FLAIR MR.
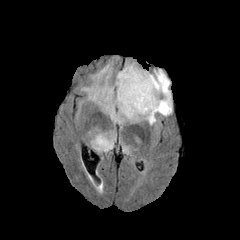
T1-weighted MR image.
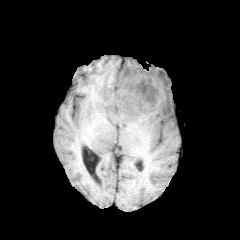
Post-contrast T1-weighted magnetic resonance.
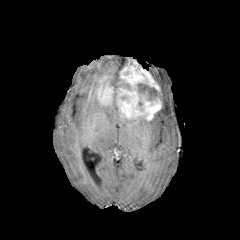
T2-weighted magnetic resonance.
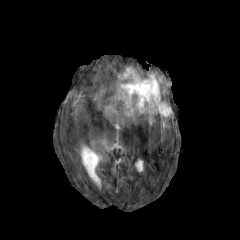
<segmentation>
  <enhancing_tumor>[x1=96, y1=59, x2=161, y2=120]</enhancing_tumor>
  <edema>[x1=147, y1=68, x2=172, y2=126], [x1=81, y1=61, x2=119, y2=104], [x1=98, y1=93, x2=146, y2=129], [x1=92, y1=132, x2=116, y2=152]</edema>
  <non-enhancing_tumor_core>[x1=120, y1=82, x2=157, y2=110]</non-enhancing_tumor_core>
</segmentation>